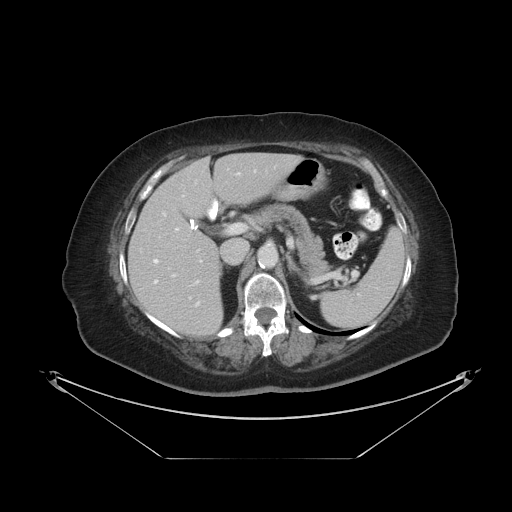

Liver; CT scan slice

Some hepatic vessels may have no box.
Segmented structures:
* hepatic vessel: [227,226,232,233], [172,274,175,275], [153,279,158,283], [163,212,165,215], [194,280,198,283], [230,240,247,255], [175,227,177,229], [189,296,190,298], [237,172,239,174], [153,258,159,264], [196,248,202,251], [196,302,198,304], [200,259,201,261]